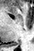
Hippocampus | MR image
posterior_hippocampus:
  - left=11, top=41, right=20, bottom=45